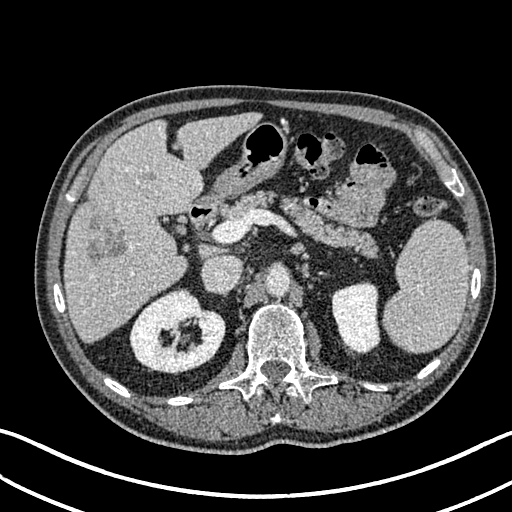
512x512 | CT
The liver is at [65,112,260,341]. 2 focal liver lesion regions appear at [142,173,155,194], [89,213,127,258]. 2 kidney regions are bounded by [130,291,224,372], [333,284,379,351].